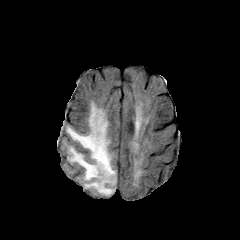
FLAIR MRI.
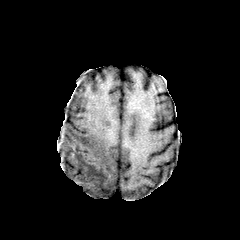
Same slice, T1-weighted MR.
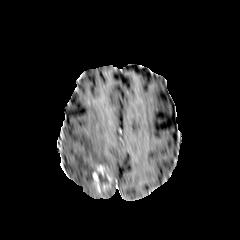
Post-contrast T1-weighted MRI.
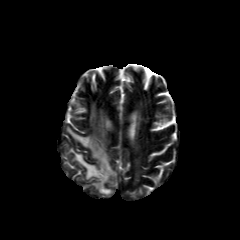
T2-weighted MR image of the same slice.
Brain
non-enhancing_tumor_core:
  - (x1=98, y1=174, x2=114, y2=193)
edema:
  - (x1=66, y1=103, x2=116, y2=195)
enhancing_tumor:
  - (x1=92, y1=165, x2=112, y2=192)